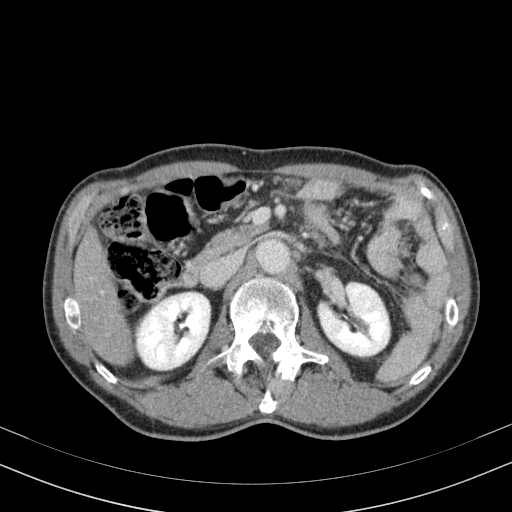

CT scan slice | Abdomen
2 kidney regions appear at x1=137, y1=293, x2=209, y2=369; x1=319, y1=283, x2=389, y2=355. The liver is bounded by x1=74, y1=228, x2=132, y2=366.